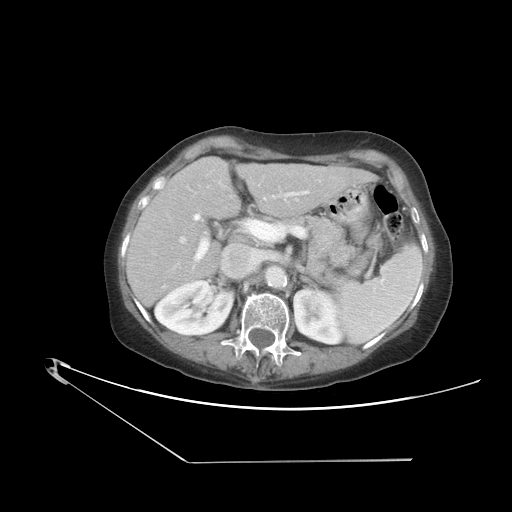
Liver, CT slice
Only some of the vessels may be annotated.
hepatic_vessel:
  - (272, 195, 275, 198)
  - (264, 196, 265, 199)
  - (279, 190, 308, 199)
  - (180, 237, 184, 242)
  - (193, 265, 194, 267)
  - (163, 285, 165, 287)
  - (194, 214, 199, 219)
  - (205, 232, 206, 234)
  - (195, 238, 208, 260)
  - (295, 198, 297, 200)